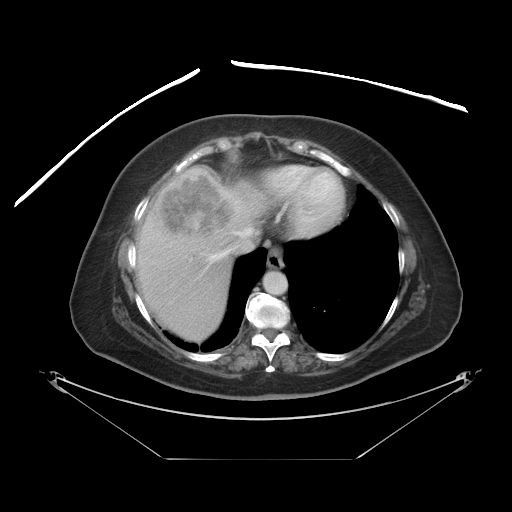 512x512, Abdomen, CT
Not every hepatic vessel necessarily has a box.
hepatic vessel: x1=209 y1=225 x2=253 y2=261 | liver tumor: x1=159 y1=174 x2=235 y2=240